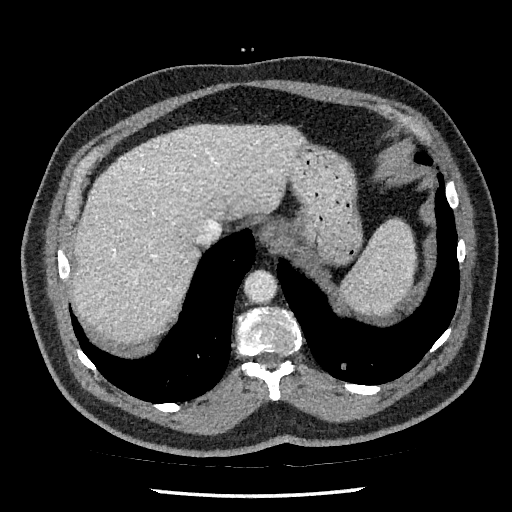
CT.
liver:
  - 73, 126, 303, 341